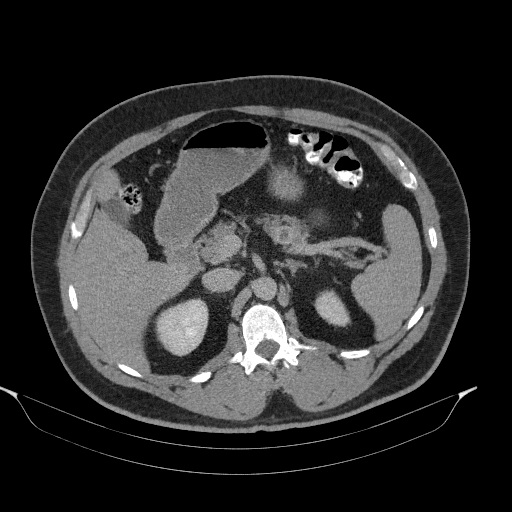
Computed tomography.
Pancreas at bbox=[259, 214, 307, 249]; bbox=[202, 222, 234, 261].
Pancreatic tumor at bbox=[274, 224, 293, 244].